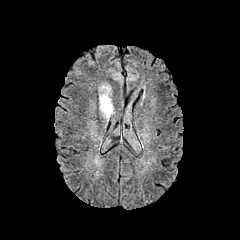
FLAIR MR image.
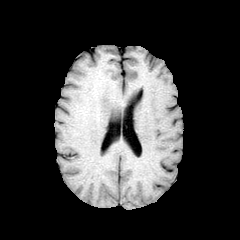
T1-weighted magnetic resonance.
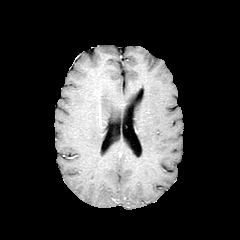
Post-contrast T1-weighted MR image of the same slice.
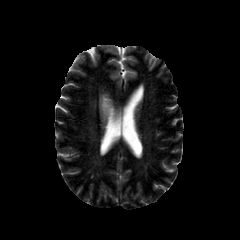
T2-weighted magnetic resonance.
Edema: bounding box bbox(99, 93, 114, 120).